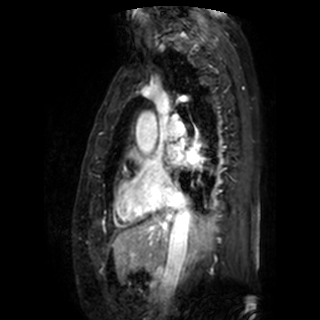 Cardiac. MR image.

The left atrium lies within box(169, 146, 201, 165).